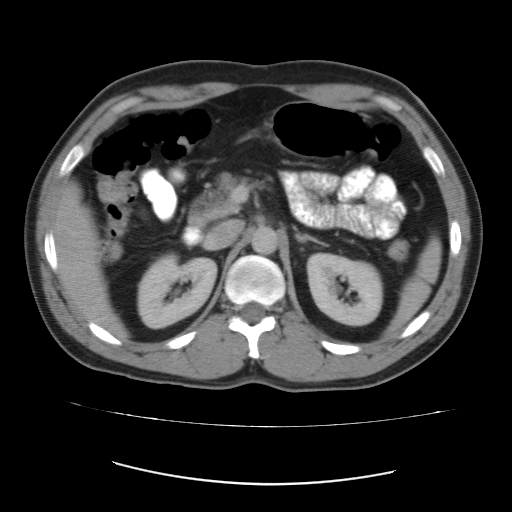

Computed tomography
Colon tumor — box=[387, 240, 409, 261].